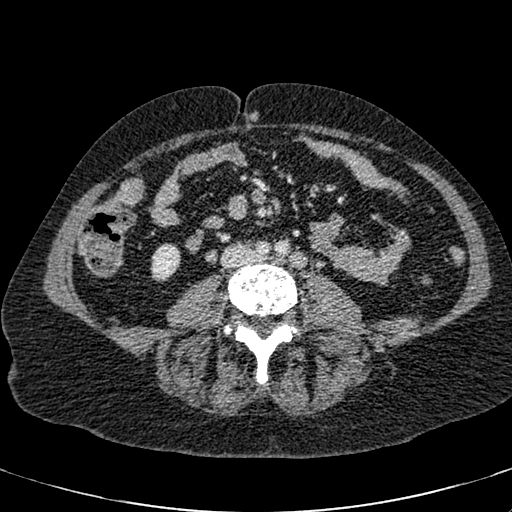 512x512; CT
kidney: (151, 244, 179, 279)